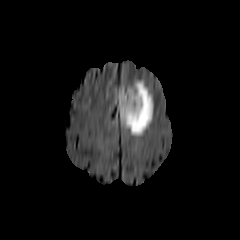
FLAIR magnetic resonance.
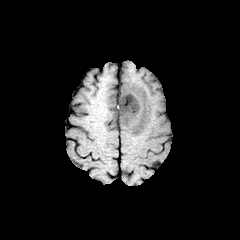
T1-weighted MR.
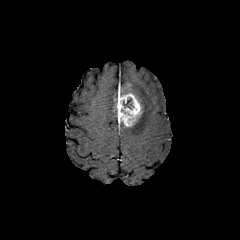
Same slice, post-contrast T1-weighted MR image.
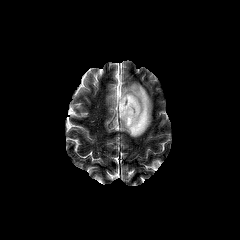
T2-weighted MRI.
Brain
Edema: l=118, t=80, r=153, b=136.
Enhancing tumor: l=114, t=86, r=142, b=127.